FLAIR magnetic resonance.
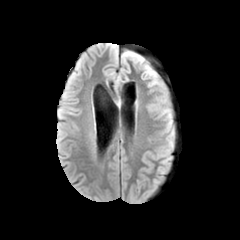
T1-weighted MRI.
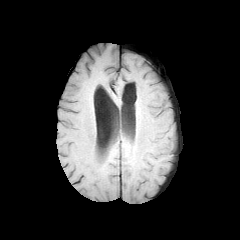
Post-contrast T1-weighted MRI.
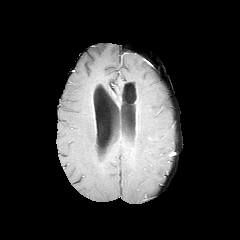
T2-weighted MR image.
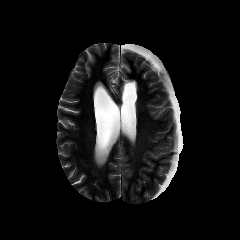
Head.
2 edema regions appear at region(146, 65, 156, 78); region(158, 104, 167, 113).